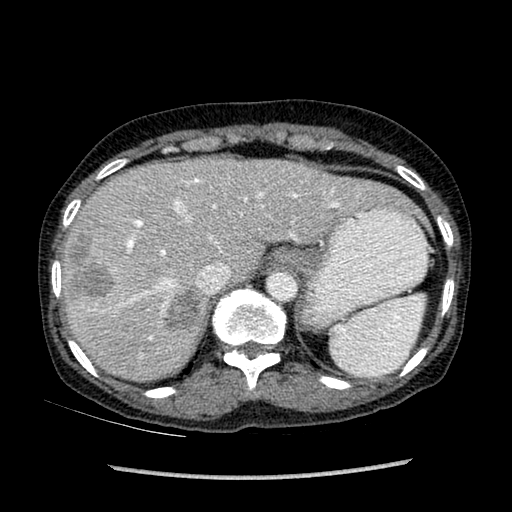 Liver | CT | Image size 512x512

The liver appears at <box>61,159,430,379</box>. 2 hepatic lesion regions appear at <box>63,232,114,301</box>, <box>165,289,201,329</box>.